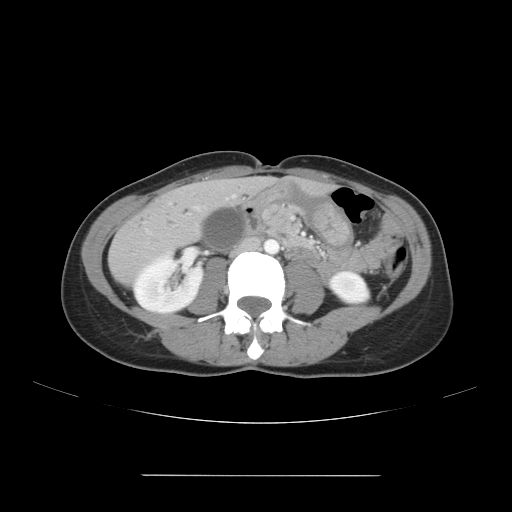

CT slice
- pancreas: box=[261, 203, 304, 241]